FLAIR magnetic resonance.
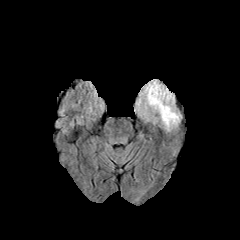
T1-weighted MR image.
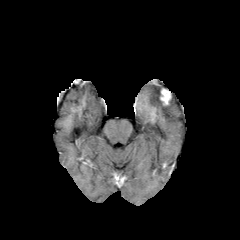
Post-contrast T1-weighted MR image.
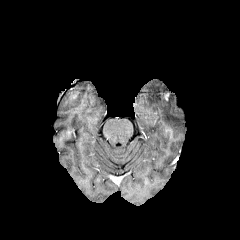
T2-weighted magnetic resonance.
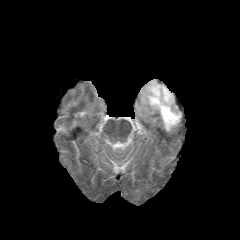
Image size 240x240.
edema: l=136, t=80, r=181, b=131